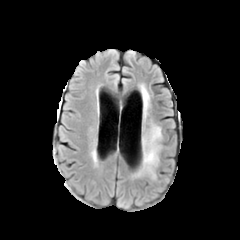
FLAIR MR image.
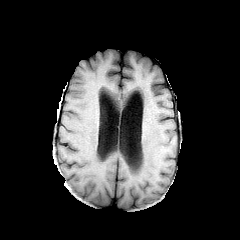
T1-weighted MRI of the same slice.
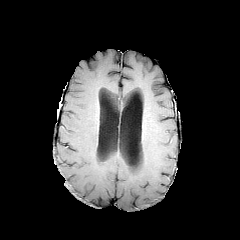
Post-contrast T1-weighted magnetic resonance of the same slice.
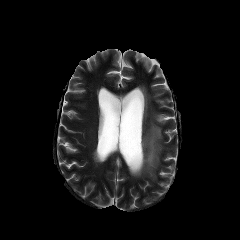
T2-weighted MR image.
Head
2 edema regions are bounded by box(141, 86, 149, 121); box(136, 124, 162, 178).